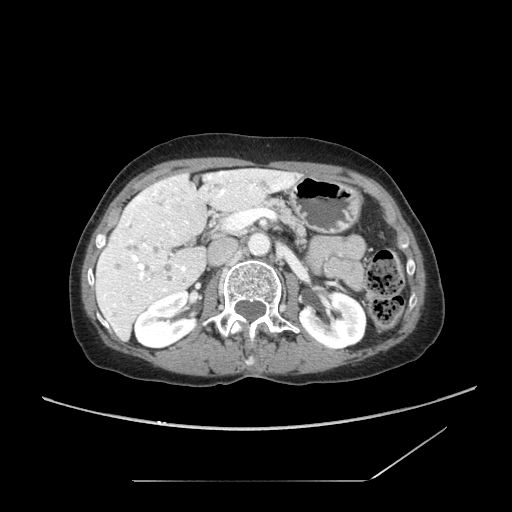
512x512 px. Abdomen. CT image.

Pancreas: bounding box (left=259, top=199, right=306, bottom=249).